240x240; Slice 90/155
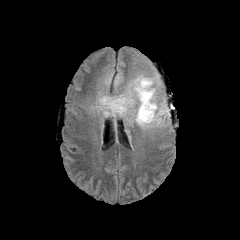
FLAIR MR.
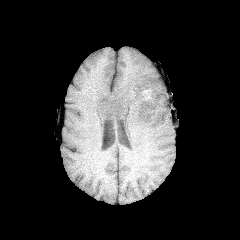
T1-weighted magnetic resonance of the same slice.
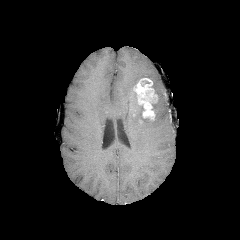
Post-contrast T1-weighted MRI of the same slice.
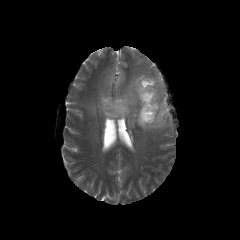
T2-weighted MRI.
<segmentation>
  <enhancing_tumor>133:78:157:119</enhancing_tumor>
  <non-enhancing_tumor_core>142:76:157:94, 126:91:157:123</non-enhancing_tumor_core>
  <edema>92:67:170:131</edema>
</segmentation>